CT slice | Slice 77/247

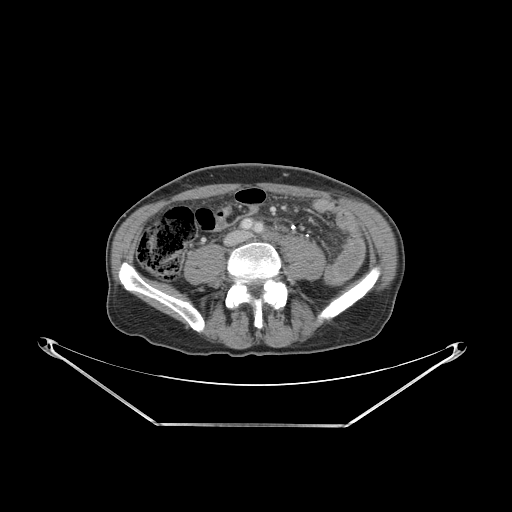
3 bone regions appear at l=119, t=263, r=204, b=331; l=320, t=268, r=379, b=318; l=226, t=243, r=286, b=327.